CT. Slice 324 of 781. Abdomen. 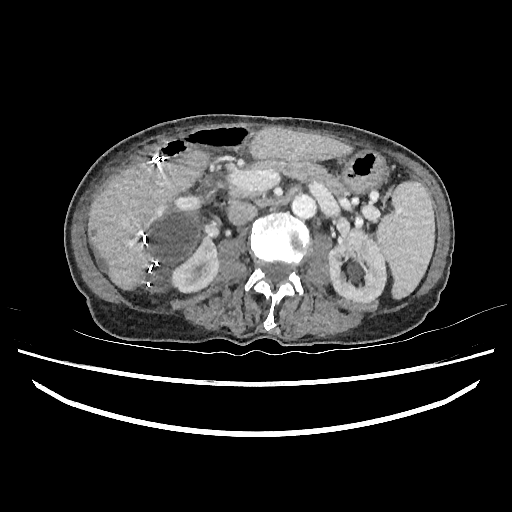

Findings:
• kidney: 173,222,218,292; 329,228,384,302
• liver lesion: 93,249,105,270; 144,210,199,293
• liver: 250,128,351,160; 89,151,208,289